Slice 74/155. Field of view 240 mm wide, 1.00 mm slice spacing.
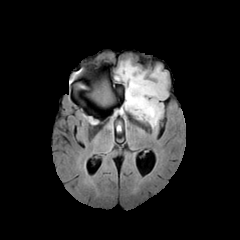
FLAIR MR image.
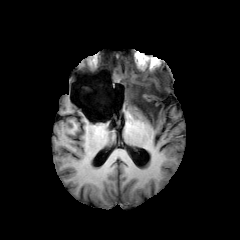
Same slice, T1-weighted MRI.
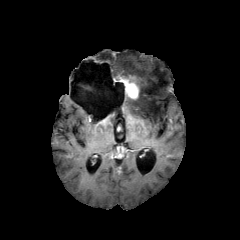
Same slice, post-contrast T1-weighted MRI.
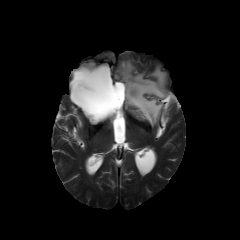
T2-weighted magnetic resonance of the same slice.
Non-enhancing tumor core — 125:74:149:102, 93:84:112:103.
Edema — 116:60:167:130.
Enhancing tumor — 118:75:139:99.